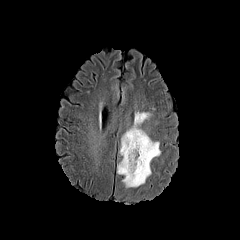
FLAIR MR.
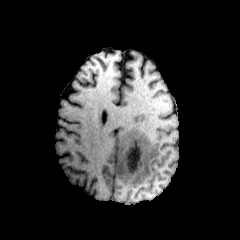
T1-weighted MRI.
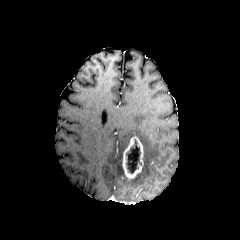
Same slice, post-contrast T1-weighted magnetic resonance.
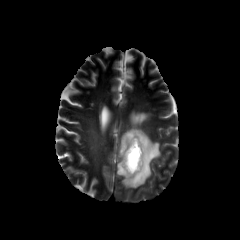
T2-weighted MRI.
The enhancing tumor is located at x1=122, y1=135, x2=143, y2=180. The edema appears at x1=120, y1=112, x2=160, y2=189. The non-enhancing tumor core appears at x1=125, y1=139, x2=140, y2=173.